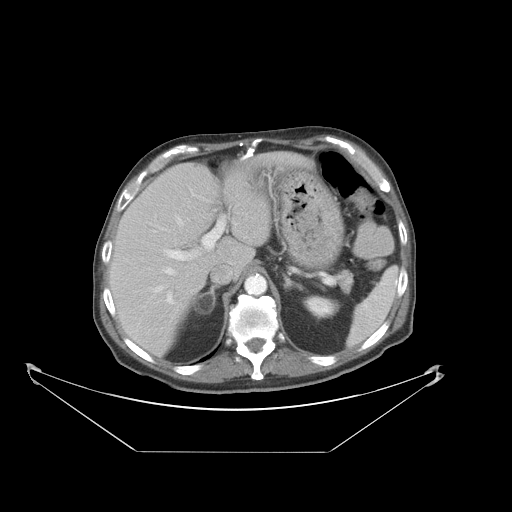
CT slice

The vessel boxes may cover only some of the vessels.
hepatic vessel: {"x1": 156, "y1": 286, "x2": 163, "y2": 291}, {"x1": 167, "y1": 292, "x2": 173, "y2": 304}, {"x1": 202, "y1": 216, "x2": 227, "y2": 250}, {"x1": 162, "y1": 229, "x2": 167, "y2": 230}, {"x1": 234, "y1": 222, "x2": 238, "y2": 225}, {"x1": 164, "y1": 249, "x2": 201, "y2": 260}, {"x1": 177, "y1": 217, "x2": 183, "y2": 225}, {"x1": 165, "y1": 268, "x2": 174, "y2": 274}